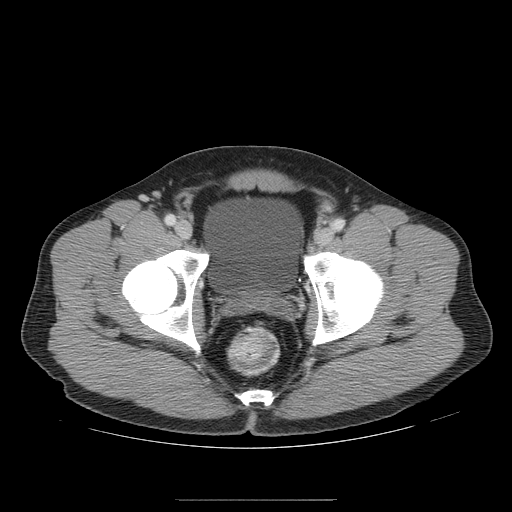 CT image. colon_tumor:
  - (x1=234, y1=332, x2=268, y2=364)